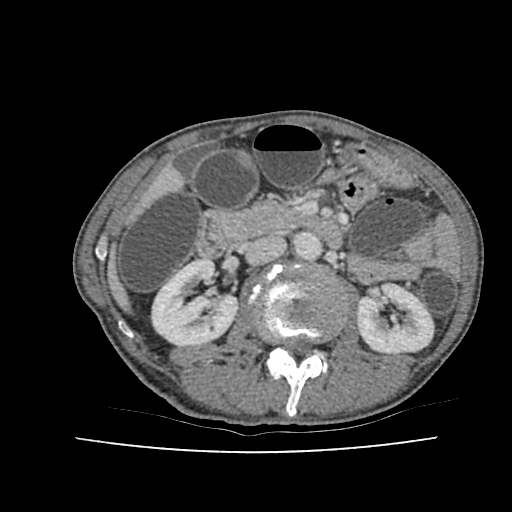

CT image. Liver. 512x512.
2 kidney regions are located at box(358, 285, 433, 352); box(152, 259, 237, 345). The liver lies within box(144, 169, 177, 205).